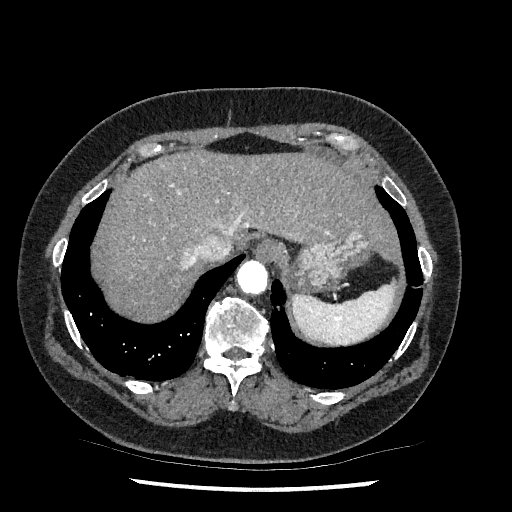 CT scan slice

liver:
  - [97, 151, 396, 319]